Field of view 500 mm wide, 3.27 mm slice spacing. Slice 139 of 299. Abdomen. 512x512 px. CT. 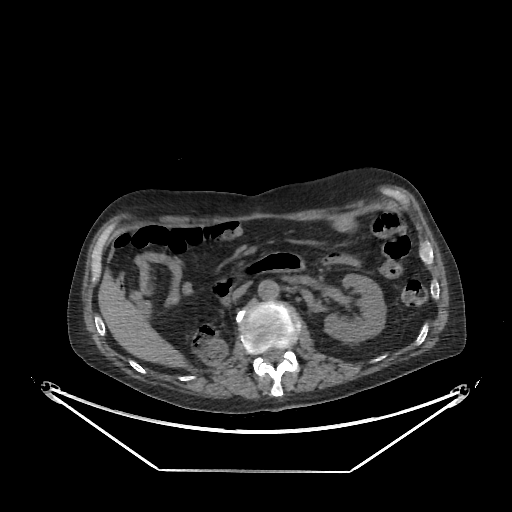
2 liver regions are bounded by (left=99, top=271, right=187, bottom=366), (left=130, top=292, right=141, bottom=300). The kidney is located at (left=317, top=274, right=385, bottom=342).